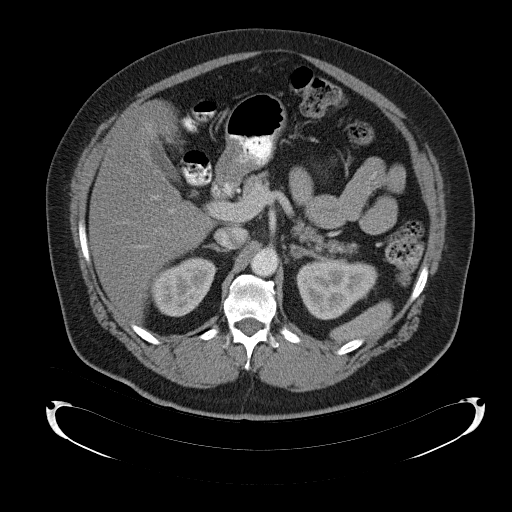
Computed tomography
Segmented structures:
* spleen: bbox=[331, 301, 391, 341]